Brain; Field of view 240x240 mm
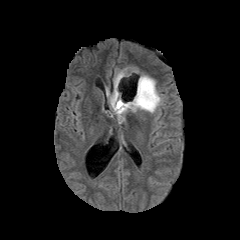
FLAIR MR.
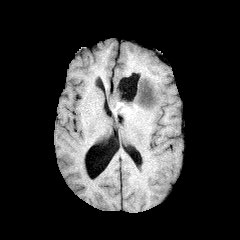
T1-weighted MR.
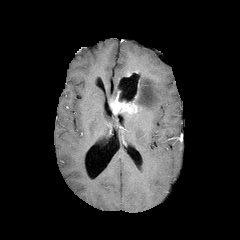
Post-contrast T1-weighted MR.
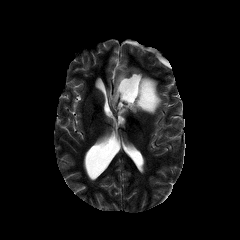
T2-weighted MRI.
non-enhancing_tumor_core:
  - x1=118, y1=78, x2=153, y2=109
  - x1=114, y1=110, x2=127, y2=123
edema:
  - x1=106, y1=66, x2=164, y2=114
enhancing_tumor:
  - x1=109, y1=91, x2=138, y2=113